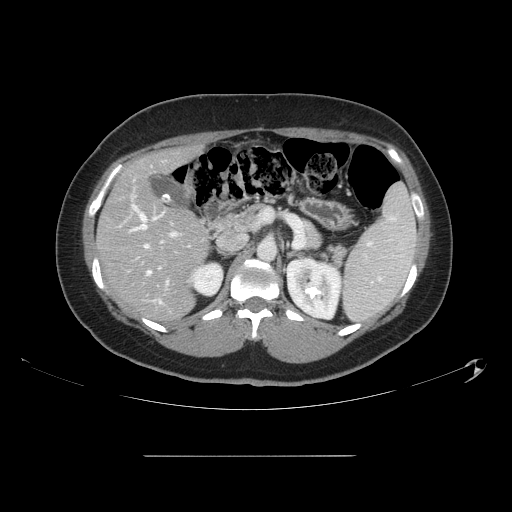
Computed tomography
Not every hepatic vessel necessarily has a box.
Annotated regions:
- hepatic vessel: box=[153, 217, 157, 219]; box=[147, 270, 150, 274]; box=[131, 206, 146, 230]; box=[158, 298, 161, 303]; box=[144, 244, 147, 247]; box=[166, 281, 167, 284]; box=[170, 232, 176, 235]